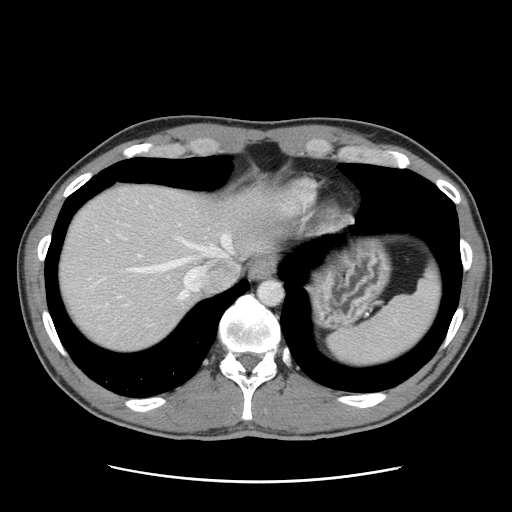 Image size 512x512; Computed tomography; Abdomen
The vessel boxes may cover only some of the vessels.
Annotated regions:
* hepatic vessel: 131, 259, 188, 271; 137, 254, 141, 256; 192, 245, 226, 256; 221, 234, 230, 250; 123, 238, 125, 239; 118, 235, 120, 236; 179, 267, 204, 298; 181, 240, 190, 245